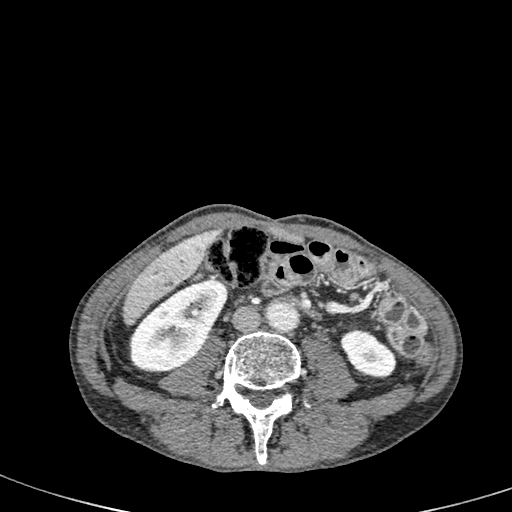
CT image | Abdomen
Liver — 124,229,222,325.
Kidney — 131,280,227,370; 341,331,394,376.